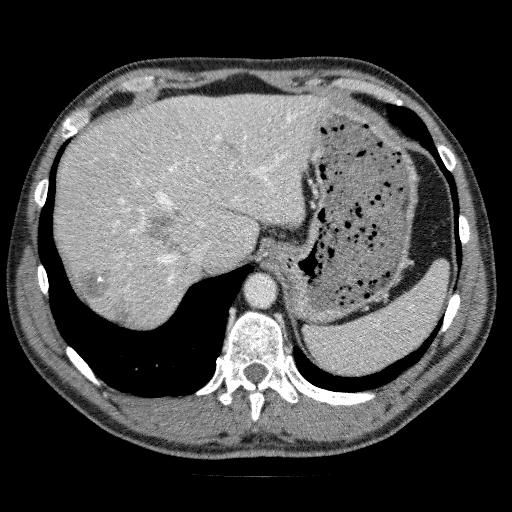 Computed tomography. 4 liver lesion regions appear at 75:267:111:298, 227:143:238:156, 111:302:139:328, 145:210:186:256. The liver lies within 55:93:329:328.